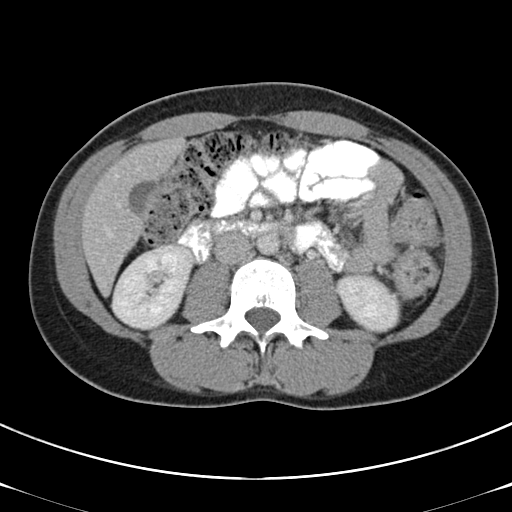 CT
The colon tumor is bounded by box(393, 250, 437, 299).